FLAIR MR image.
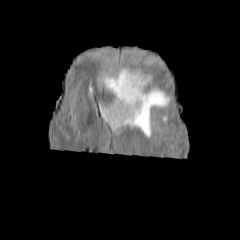
T1-weighted magnetic resonance.
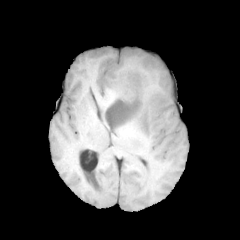
Post-contrast T1-weighted MR image.
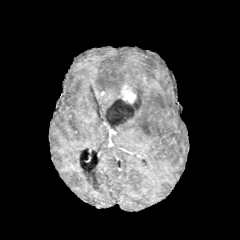
T2-weighted magnetic resonance.
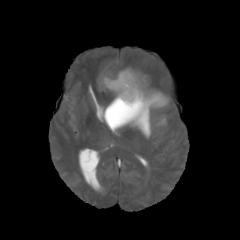
Brain
Non-enhancing tumor core at box=[104, 69, 147, 125].
Edema at box=[108, 82, 170, 137]; box=[102, 66, 133, 95].
Enhancing tumor at box=[121, 83, 136, 102].